240x240. Slice 80 of 155.
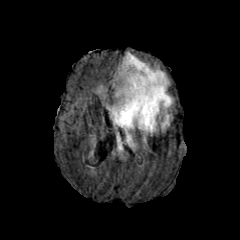
FLAIR magnetic resonance.
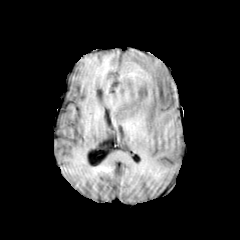
T1-weighted MR image.
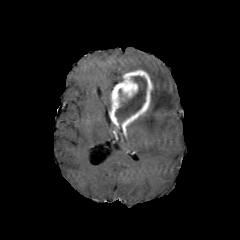
Post-contrast T1-weighted MR.
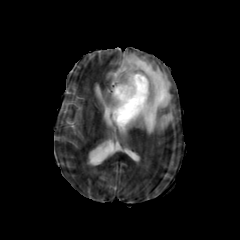
T2-weighted MR of the same slice.
{
  "enhancing_tumor": [
    "rect(109, 69, 152, 126)"
  ],
  "non-enhancing_tumor_core": [
    "rect(115, 76, 147, 124)"
  ],
  "edema": [
    "rect(112, 51, 173, 134)",
    "rect(117, 136, 123, 151)"
  ]
}